Field of view 388x388 mm; Computed tomography; Slice 27/30; 512x512 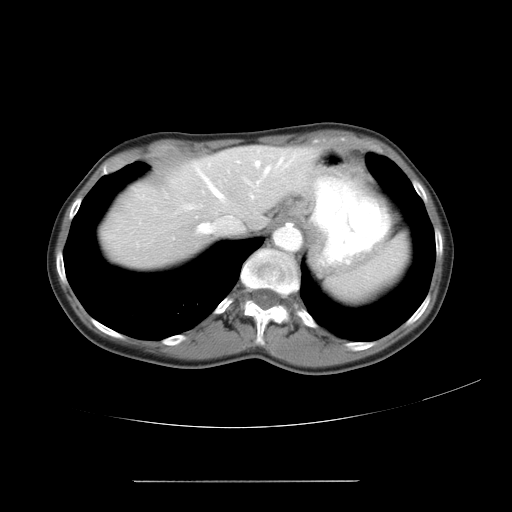
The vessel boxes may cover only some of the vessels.
Segmented structures:
• hepatic vessel: left=288, top=152, right=294, bottom=162; left=255, top=161, right=259, bottom=166; left=257, top=179, right=260, bottom=182; left=194, top=162, right=223, bottom=199; left=245, top=180, right=250, bottom=184; left=264, top=166, right=270, bottom=174; left=197, top=216, right=231, bottom=234; left=249, top=194, right=252, bottom=197; left=183, top=204, right=193, bottom=208; left=277, top=154, right=282, bottom=164